Field of view 500x500 mm; CT; Abdomen

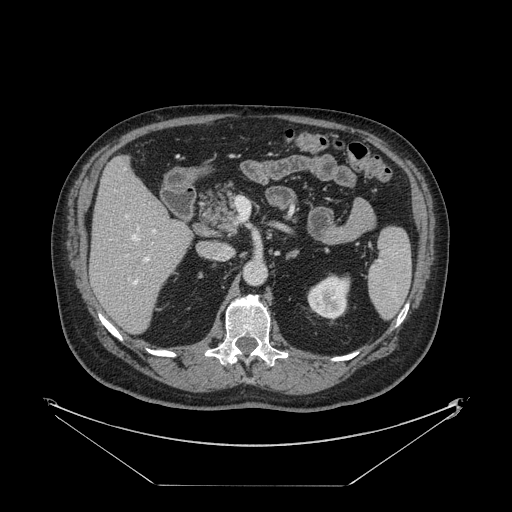 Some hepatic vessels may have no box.
<segmentation>
  <hepatic_vessel>{"x1": 125, "y1": 215, "x2": 127, "y2": 216}, {"x1": 143, "y1": 257, "x2": 147, "y2": 260}, {"x1": 152, "y1": 229, "x2": 154, "y2": 231}</hepatic_vessel>
</segmentation>